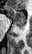 Medial temporal lobe, MR image
The anterior hippocampus lies within (7,6,27,24). The posterior hippocampus is bounded by (15,24,25,32).